Image size 512x512. CT image.

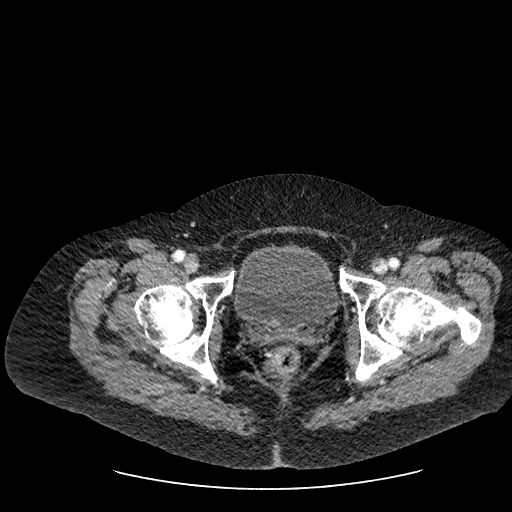
Annotated regions:
* urinary bladder: 231,244,339,334